FLAIR MRI.
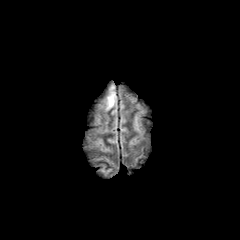
T1-weighted MR image.
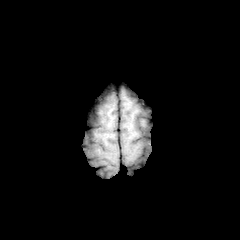
Post-contrast T1-weighted MR image.
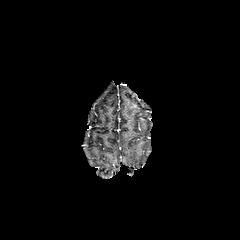
T2-weighted MR.
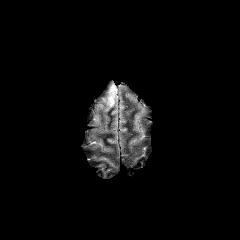
Head
- edema: <bbox>107, 83, 116, 108</bbox>